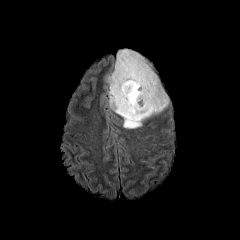
FLAIR magnetic resonance.
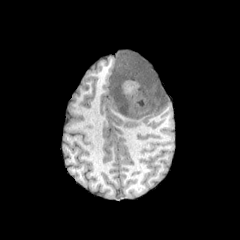
T1-weighted MRI of the same slice.
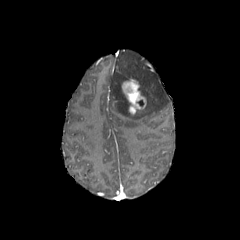
Post-contrast T1-weighted MRI.
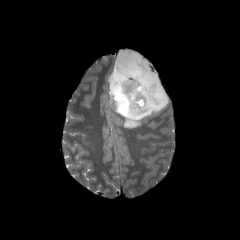
T2-weighted MR.
240x240 px
- edema: <box>109,50,169,128</box>
- enhancing tumor: <box>121,77,146,115</box>